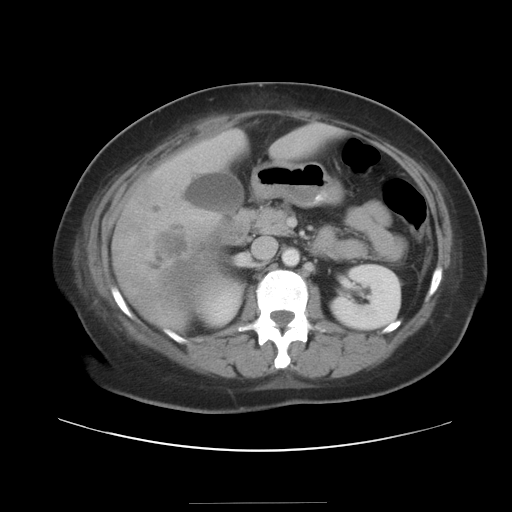 CT slice | Image size 512x512 | Liver

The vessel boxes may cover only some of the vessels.
2 liver tumor regions appear at bbox(159, 227, 185, 255); bbox(172, 242, 220, 307).